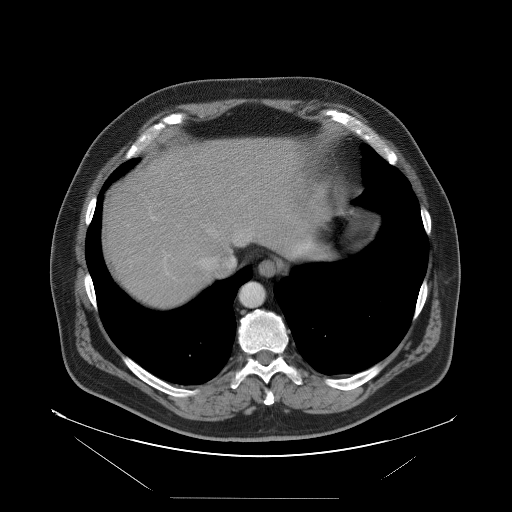 512x512 px, CT scan slice
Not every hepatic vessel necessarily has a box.
5 hepatic vessel regions are located at (left=164, top=259, right=167, bottom=272), (left=235, top=238, right=239, bottom=244), (left=203, top=258, right=206, bottom=263), (left=163, top=251, right=164, bottom=252), (left=151, top=216, right=156, bottom=219).